CT slice; Image size 512x512; Field of view 411x411 mm
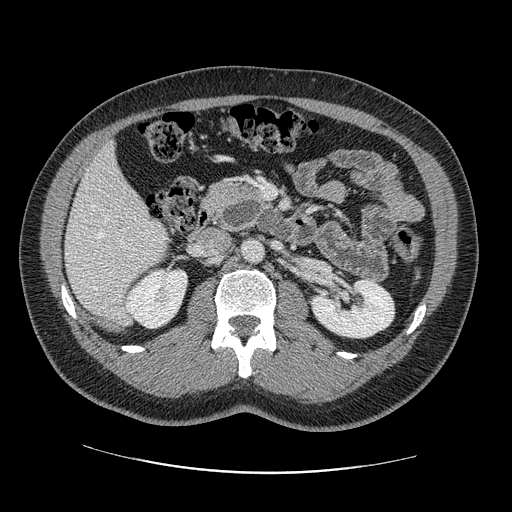

{"pancreas": ["200 179 270 231"]}